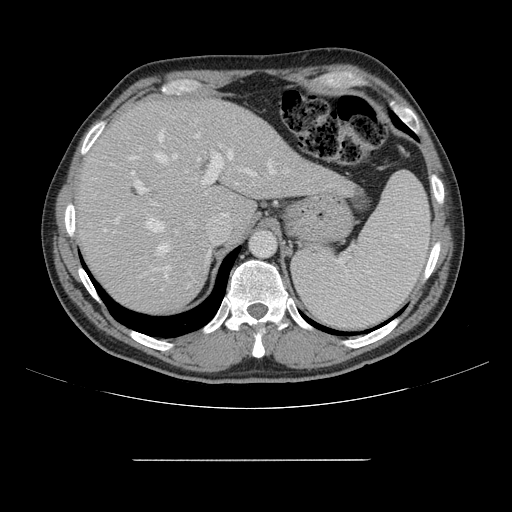

CT scan slice.

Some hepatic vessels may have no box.
* hepatic vessel (top 15 of 17): (x1=154, y1=266, x2=170, y2=269), (x1=156, y1=245, x2=166, y2=254), (x1=175, y1=229, x2=176, y2=233), (x1=228, y1=150, x2=232, y2=158), (x1=196, y1=133, x2=200, y2=137), (x1=285, y1=170, x2=288, y2=172), (x1=115, y1=216, x2=119, y2=223), (x1=205, y1=191, x2=206, y2=193), (x1=165, y1=274, x2=167, y2=280), (x1=146, y1=219, x2=162, y2=231), (x1=241, y1=168, x2=255, y2=175), (x1=135, y1=181, x2=148, y2=193), (x1=202, y1=152, x2=222, y2=184), (x1=132, y1=171, x2=133, y2=173), (x1=268, y1=160, x2=275, y2=173)